FLAIR MR.
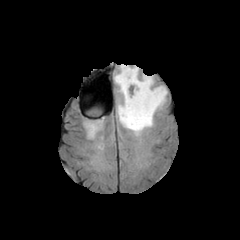
T1-weighted magnetic resonance.
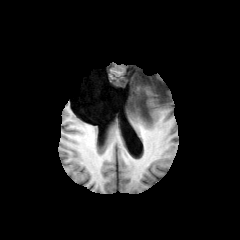
Post-contrast T1-weighted MR.
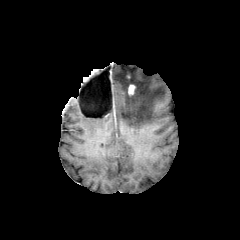
T2-weighted MRI.
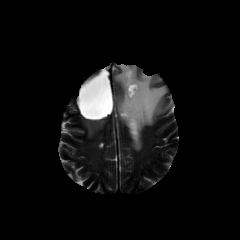
{
  "edema": [
    "114:66:167:136"
  ],
  "enhancing_tumor": [
    "128:84:135:94"
  ],
  "non-enhancing_tumor_core": [
    "125:84:136:97"
  ]
}